Slice 319/811. Field of view 387 mm wide, 0.80 mm slice spacing. CT scan slice. Abdomen. Image size 512x512. 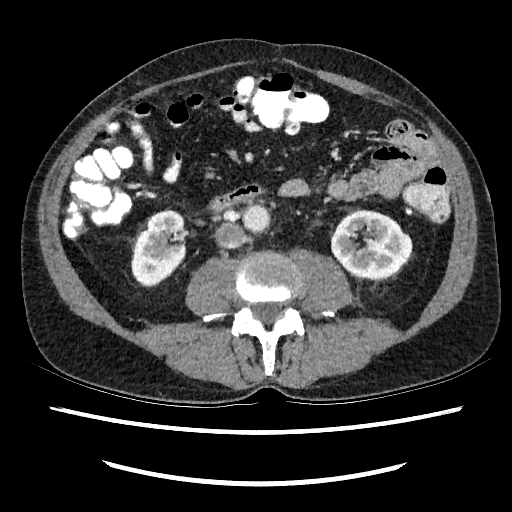 kidney: x1=132 y1=211 x2=184 y2=284, x1=332 y1=211 x2=411 y2=278